Image width 500 mm | CT
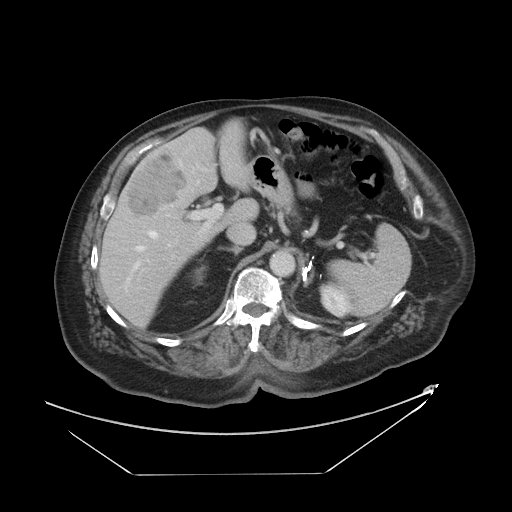
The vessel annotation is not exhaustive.
The liver tumor is located at (128,150,188,220). 2 hepatic vessel regions are located at (192,211,204,218), (198,221,212,235).